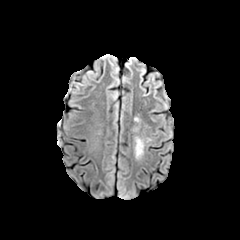
FLAIR MR image.
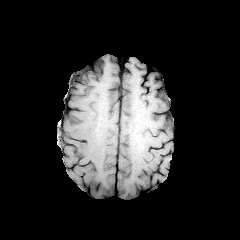
T1-weighted MRI.
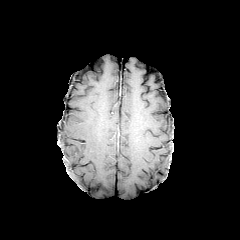
Post-contrast T1-weighted MRI.
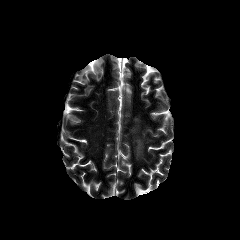
Same slice, T2-weighted MR image.
240x240.
edema:
  - box=[134, 138, 143, 156]